FLAIR magnetic resonance.
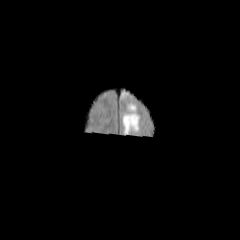
T1-weighted MR image.
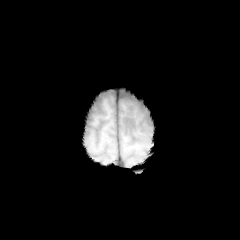
Post-contrast T1-weighted MRI.
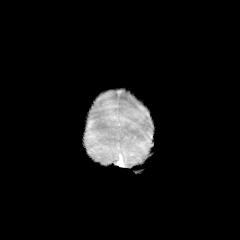
T2-weighted MR image.
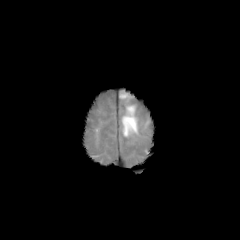
Head. Image size 240x240.
Edema: bbox(119, 89, 132, 99); bbox(122, 104, 138, 137).